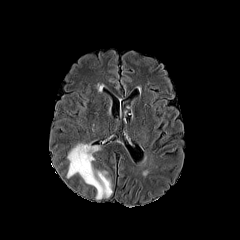
FLAIR magnetic resonance.
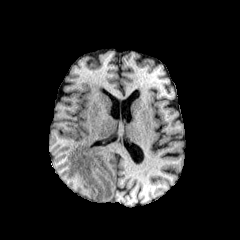
T1-weighted MR.
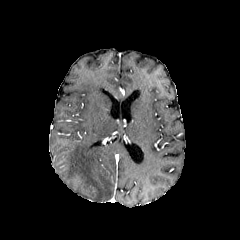
Post-contrast T1-weighted MR of the same slice.
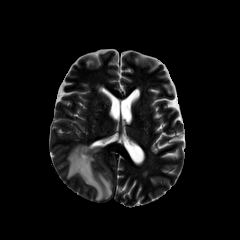
T2-weighted MRI of the same slice.
Head, 240x240
The edema appears at x1=67, y1=143, x2=112, y2=199.